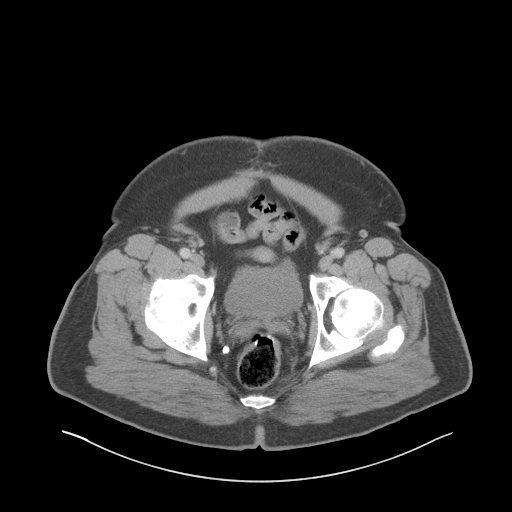 Pelvis. CT scan slice. Image size 512x512.
The urinary bladder lies within bbox=[225, 264, 300, 313].